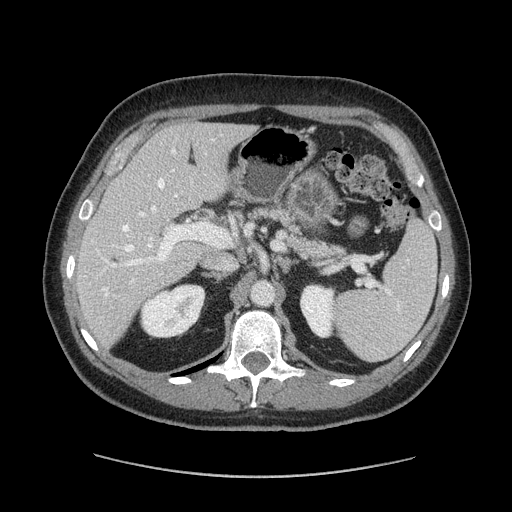 CT image, 512x512
<segmentation>
  <pancreas>252 208 344 258</pancreas>
</segmentation>